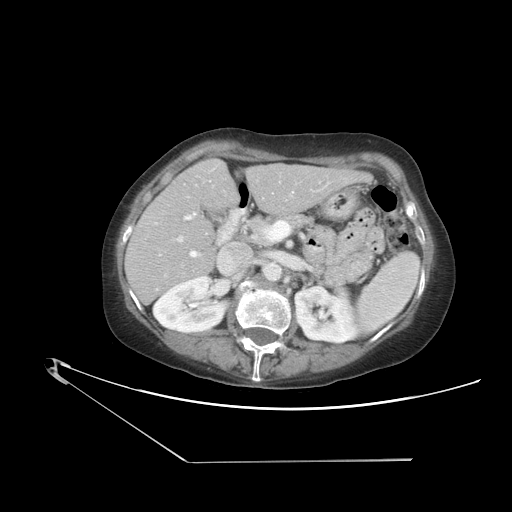
CT image. Liver. Image size 512x512.

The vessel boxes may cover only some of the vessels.
<segmentation>
  <hepatic_vessel>box=[178, 236, 182, 241]; box=[155, 222, 156, 224]; box=[185, 213, 195, 219]; box=[311, 189, 321, 191]; box=[190, 251, 200, 256]; box=[290, 192, 293, 196]; box=[327, 182, 329, 184]</hepatic_vessel>
</segmentation>